FLAIR magnetic resonance.
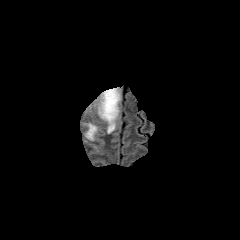
T1-weighted MRI.
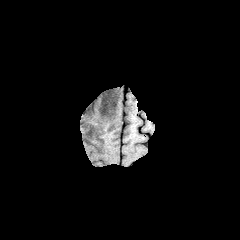
Post-contrast T1-weighted MR.
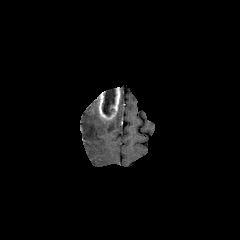
T2-weighted MR.
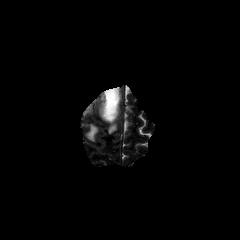
Head.
non-enhancing_tumor_core:
  - region(103, 88, 116, 115)
enhancing_tumor:
  - region(98, 87, 120, 120)
edema:
  - region(83, 122, 100, 141)
  - region(94, 102, 120, 133)